Slice index 38. Image size 512x512. Abdomen. Computed tomography.

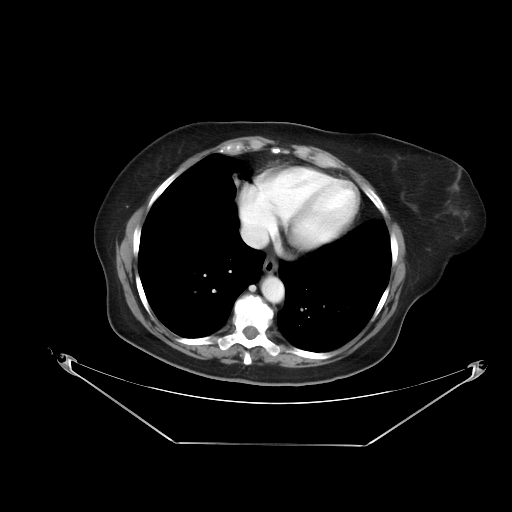
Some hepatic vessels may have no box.
Hepatic vessel at x1=244, y1=228, x2=259, y2=246.